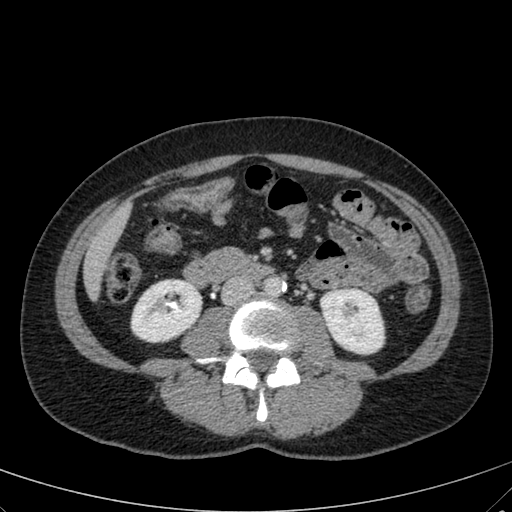
CT image; Abdomen
Liver = x1=83, y1=207, x2=126, y2=299.
Kidney = x1=132, y1=280, x2=200, y2=341; x1=321, y1=289, x2=383, y2=353.